512x512 px; CT 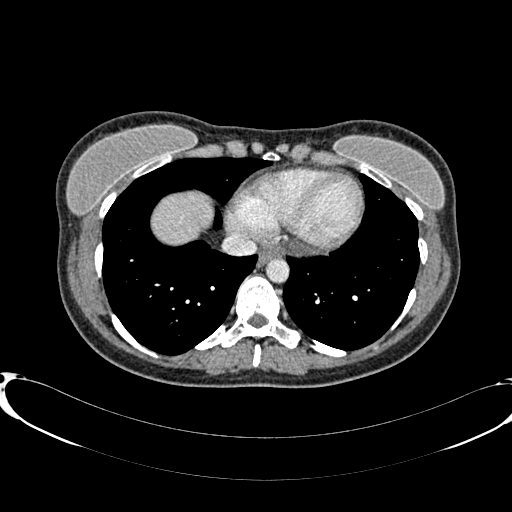
The liver is at box(153, 193, 211, 242).